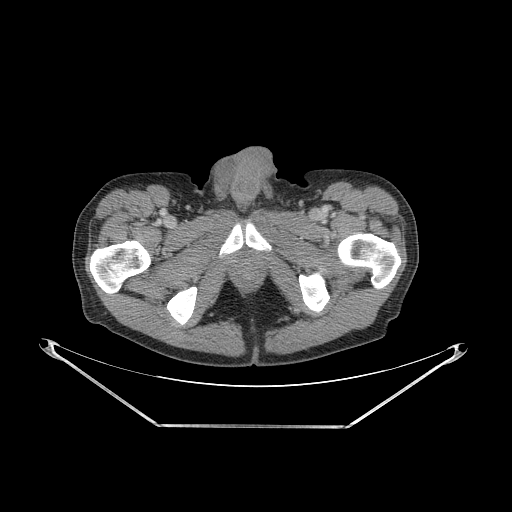

CT
5 bone regions are bounded by [x1=299, y1=273, x2=329, y2=311], [x1=338, y1=233, x2=400, y2=288], [x1=220, y1=223, x2=270, y2=254], [x1=90, y1=241, x2=150, y2=293], [x1=167, y1=287, x2=196, y2=324].